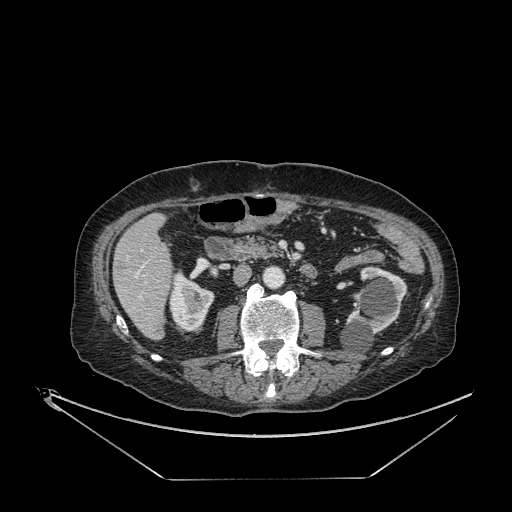

512x512 px; Computed tomography; Liver
Kidney at box(190, 269, 204, 278); box(347, 308, 366, 322); box(361, 267, 406, 333); box(170, 273, 213, 330).
Liver at box(113, 213, 171, 339).
Hepatic lesion at box(154, 322, 163, 335); box(117, 261, 126, 270).